Slice 84 of 155 | Brain
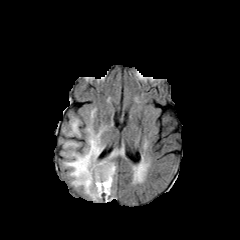
FLAIR MRI.
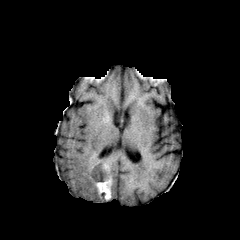
T1-weighted MRI.
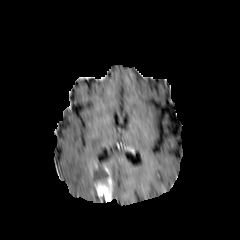
Post-contrast T1-weighted MR.
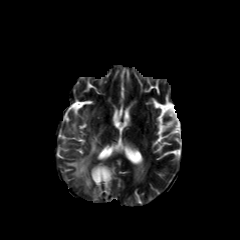
T2-weighted magnetic resonance of the same slice.
- enhancing tumor: 95 165 112 200
- non-enhancing tumor core: 92 164 107 183
- edema: 137 167 143 177, 63 125 123 201, 69 120 79 135